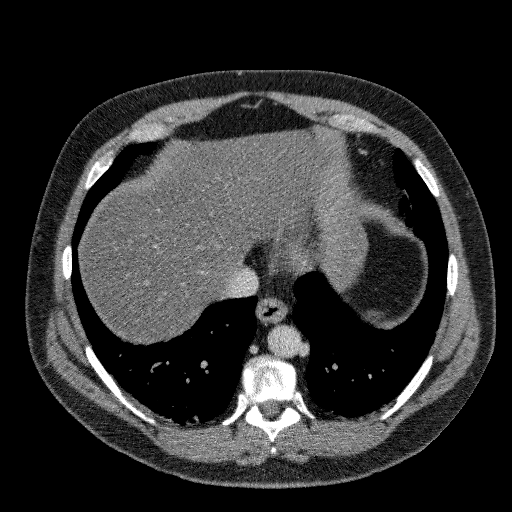 CT scan slice
liver: box(79, 131, 323, 342)